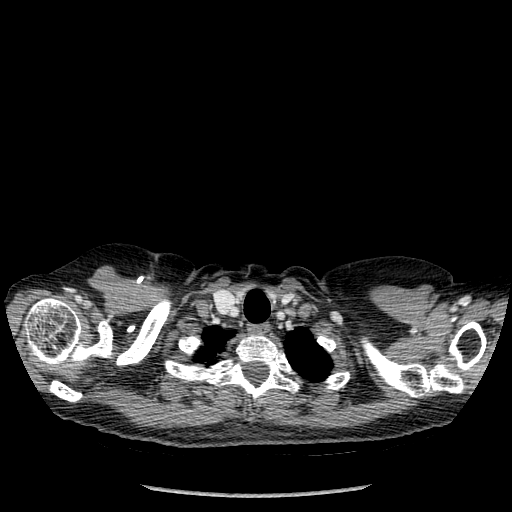

Computed tomography
* lung: (284,327,332,381), (194,326,233,364), (244,289,270,322)
* bone: (49,380,81,401), (325,372,349,390), (24,298,112,366), (361,338,464,397), (448,320,486,373), (317,335,336,351), (164,333,300,400), (116,299,170,365), (178,336,200,354)